Field of view 394x394 mm, CT

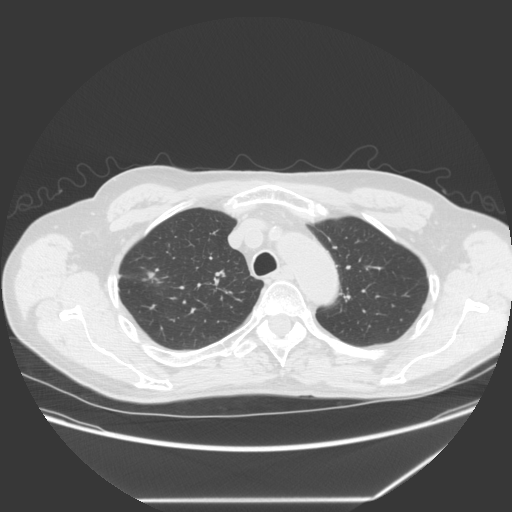

Lung tumor: {"x1": 141, "y1": 270, "x2": 162, "y2": 287}.